FLAIR MR.
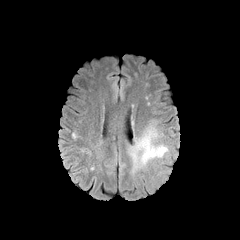
T1-weighted MR image.
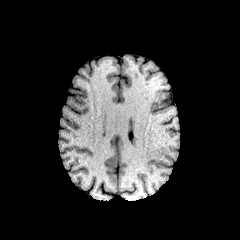
Post-contrast T1-weighted MRI.
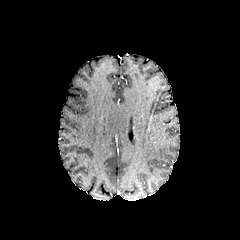
T2-weighted magnetic resonance.
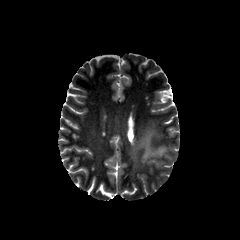
Brain
Edema: l=130, t=120, r=167, b=171.